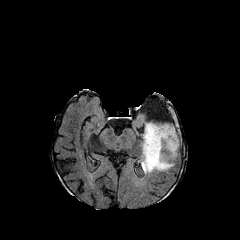
FLAIR MR.
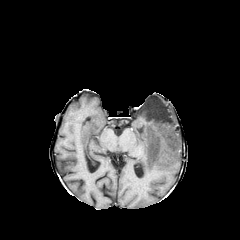
T1-weighted MRI.
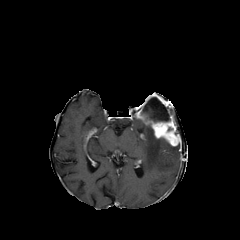
Same slice, post-contrast T1-weighted magnetic resonance.
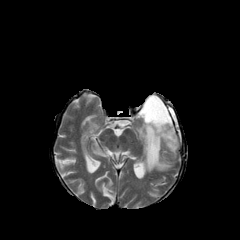
T2-weighted magnetic resonance.
Head
non-enhancing tumor core: <box>137,94,173,121</box> | enhancing tumor: <box>137,112,179,146</box> | edema: <box>138,123,178,173</box>